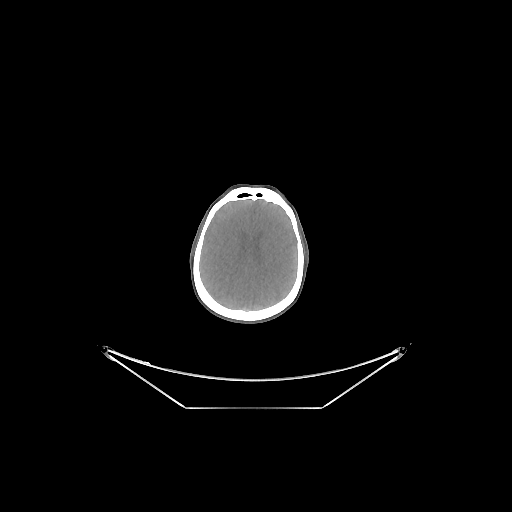

CT | Head

Segmented structures:
* brain: rect(199, 199, 297, 311)
* bone: rect(193, 187, 303, 320)